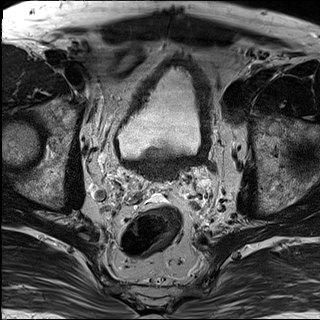
T2-weighted MR.
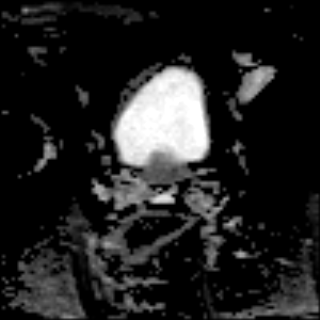
ADC MRI of the same slice.
320x320 px
Prostate transition zone: (x1=159, y1=152, x2=171, y2=163).